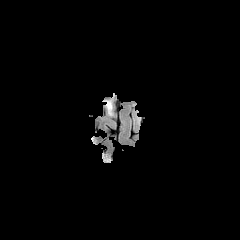
FLAIR MRI.
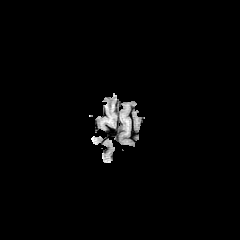
Same slice, T1-weighted magnetic resonance.
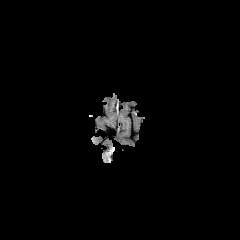
Post-contrast T1-weighted MR of the same slice.
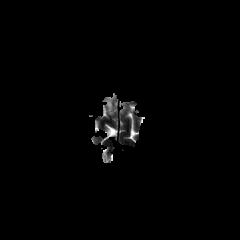
T2-weighted MR image.
Findings:
- non-enhancing tumor core: 106 102 113 115